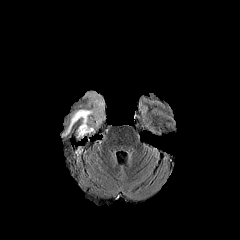
FLAIR magnetic resonance.
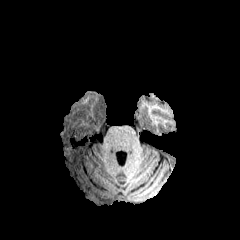
Same slice, T1-weighted MR.
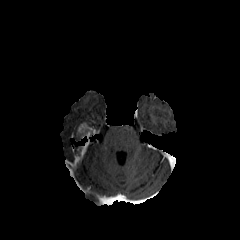
Post-contrast T1-weighted MRI.
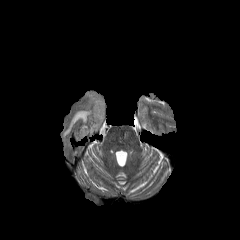
T2-weighted magnetic resonance.
The edema is located at (61, 91, 103, 140). The enhancing tumor is at (76, 122, 95, 140).